Slice 364/671; CT slice; Abdomen
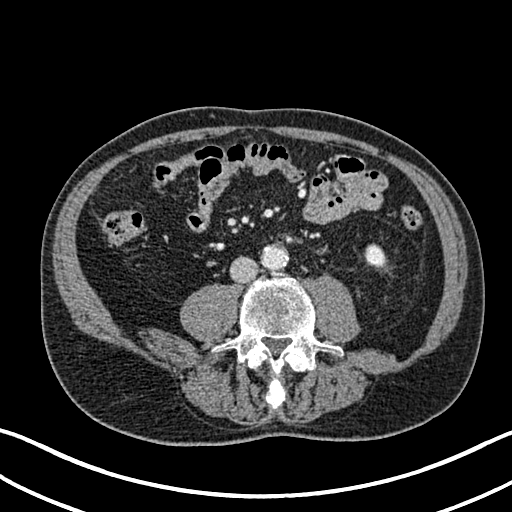 {"kidney": ["(366,245,384,265)"]}